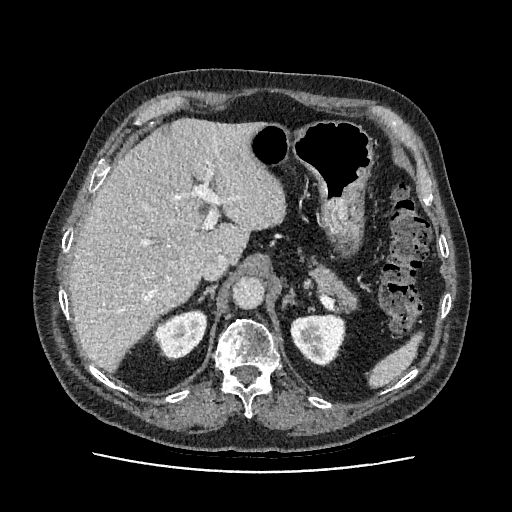 CT scan slice

Kidney — [156,312,205,357], [291,316,343,363].
Liver — [69,119,284,371].